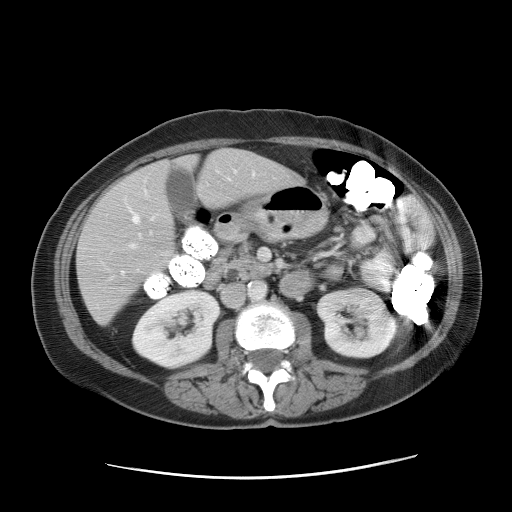

CT image.
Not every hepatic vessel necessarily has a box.
5 hepatic vessel regions are bounded by 228, 178, 230, 180; 127, 205, 139, 223; 145, 193, 147, 197; 130, 244, 135, 247; 121, 272, 124, 274.